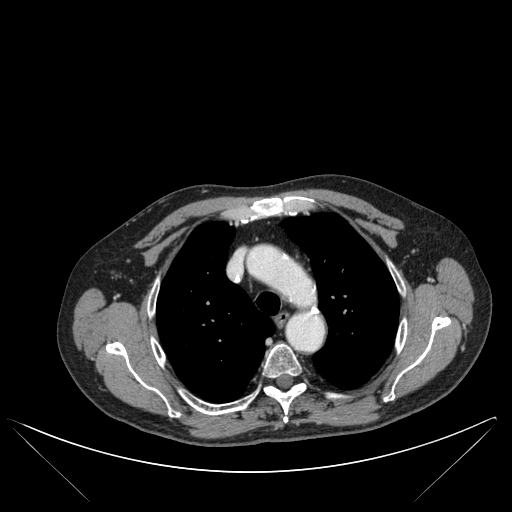
Chest. Computed tomography. 2 lung regions are located at box=[281, 213, 399, 389]; box=[156, 221, 279, 402]. 10 bone regions appear at box=[147, 285, 157, 315]; box=[395, 319, 407, 352]; box=[384, 317, 450, 401]; box=[264, 344, 300, 377]; box=[264, 383, 305, 421]; box=[391, 265, 401, 290]; box=[242, 196, 313, 222]; box=[182, 395, 253, 414]; box=[151, 337, 164, 366]; box=[106, 342, 179, 416].